Liver; Computed tomography

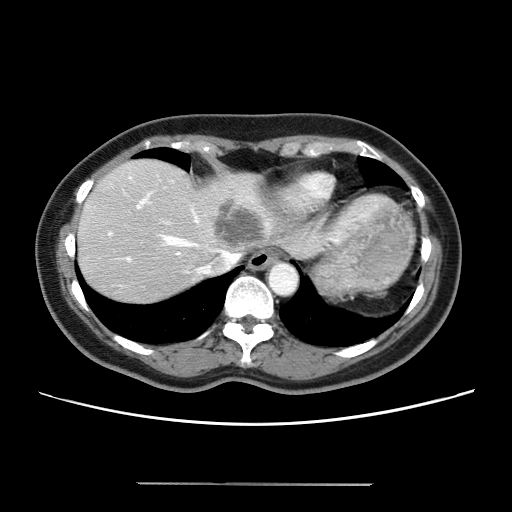 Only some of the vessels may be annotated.
hepatic vessel: (x1=128, y1=258, x2=129, y2=260), (x1=198, y1=267, x2=206, y2=273), (x1=137, y1=198, x2=147, y2=207), (x1=221, y1=251, x2=237, y2=256), (x1=162, y1=235, x2=188, y2=245) | liver tumor: (x1=215, y1=202, x2=265, y2=250)